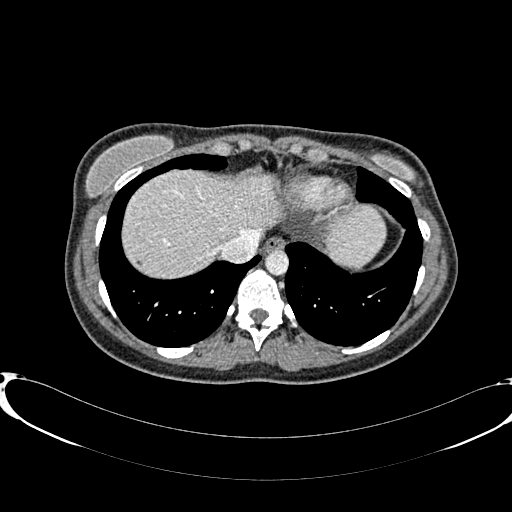
Image size 512x512; CT slice
Liver at 123 170 281 277, 328 206 384 267.